Computed tomography.
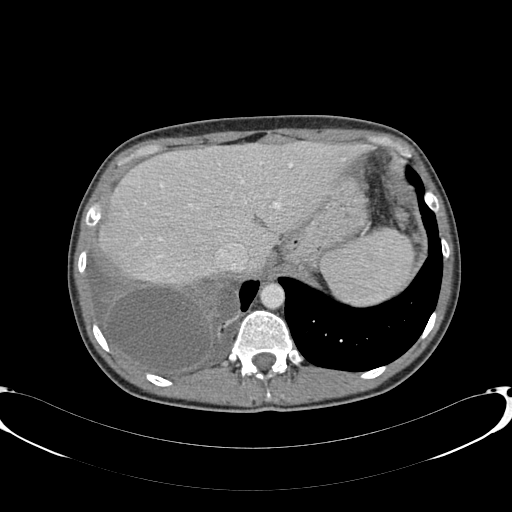

The liver is at 99 141 376 284.